Field of view 333x333 mm | CT scan slice | Image size 512x512

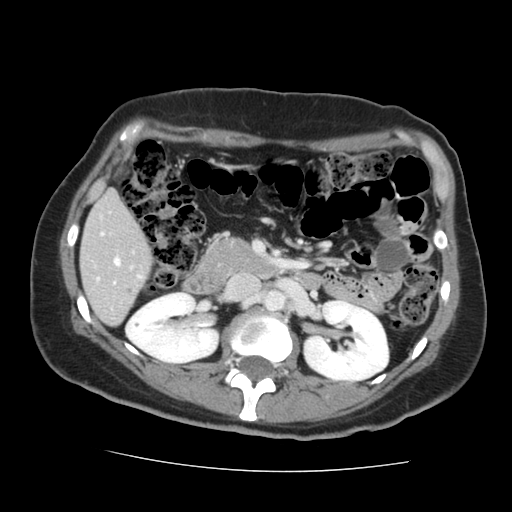

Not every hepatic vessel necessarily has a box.
- hepatic vessel: region(114, 258, 119, 264); region(100, 233, 103, 235)